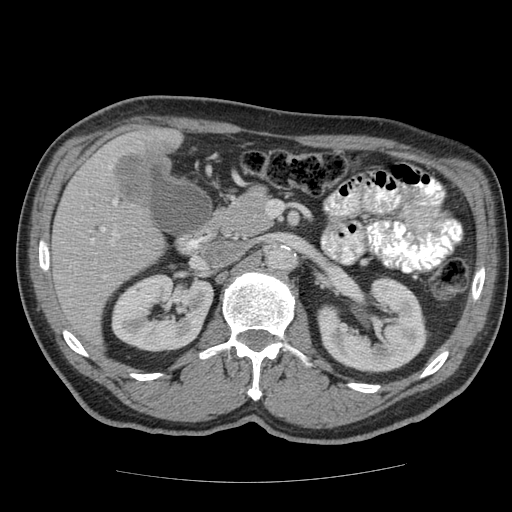 CT slice, Abdomen, 512x512 px
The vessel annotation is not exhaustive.
4 hepatic vessel regions are bounded by 90, 240, 93, 243; 113, 200, 116, 204; 101, 228, 104, 230; 103, 276, 105, 278. The liver tumor is bounded by 117, 146, 172, 202.